FLAIR MRI.
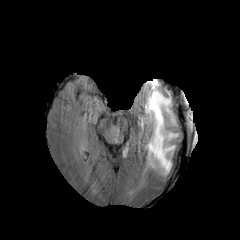
T1-weighted magnetic resonance.
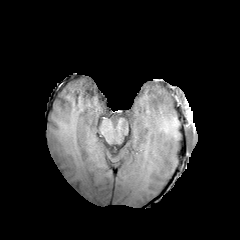
Post-contrast T1-weighted MRI.
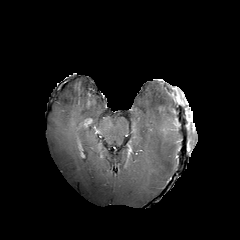
T2-weighted magnetic resonance.
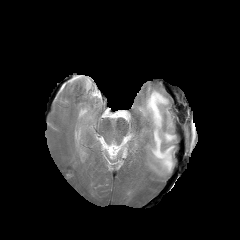
Brain.
{
  "edema": [
    "x1=138 y1=81 x2=178 y2=176"
  ]
}